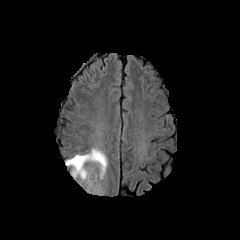
FLAIR magnetic resonance.
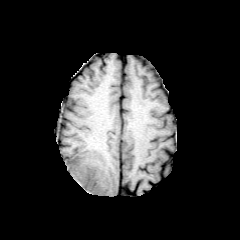
Same slice, T1-weighted MR.
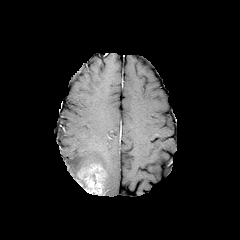
Same slice, post-contrast T1-weighted MR.
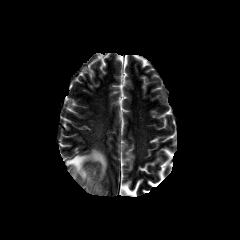
T2-weighted magnetic resonance of the same slice.
240x240 px. Head.
The edema appears at bbox(65, 147, 107, 177). The enhancing tumor is located at bbox(76, 166, 104, 194).